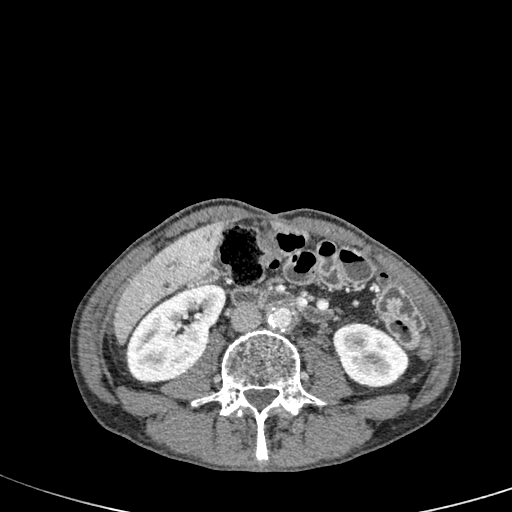 CT image. Abdomen.

The liver is bounded by 115:221:224:344. 2 kidney regions are bounded by 127:285:225:381, 334:324:407:386.